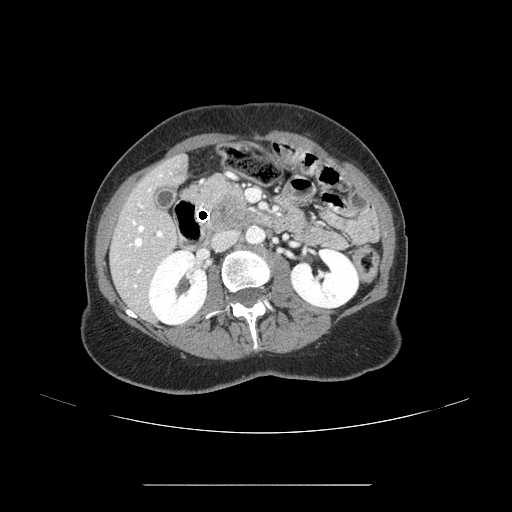

Image size 512x512; CT slice
<segmentation>
  <pancreatic_tumor>x1=209 y1=192 x2=256 y2=230</pancreatic_tumor>
  <pancreas>x1=209 y1=217 x2=240 y2=234, x1=185 y1=176 x2=260 y2=224</pancreas>
</segmentation>